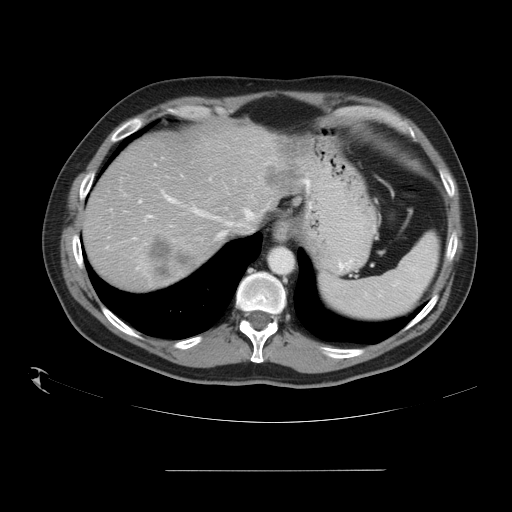
512x512 px. CT image. Liver.
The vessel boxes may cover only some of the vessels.
<segmentation>
  <liver_tumor>149 236 173 279, 264 140 305 188, 177 254 195 268</liver_tumor>
  <hepatic_vessel>139 200 141 202, 228 222 232 226, 134 237 135 239, 147 215 151 217, 245 210 251 215</hepatic_vessel>
</segmentation>